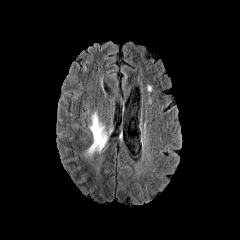
FLAIR MR.
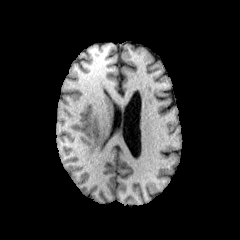
Same slice, T1-weighted magnetic resonance.
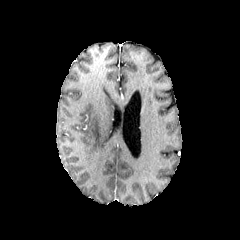
Same slice, post-contrast T1-weighted MR image.
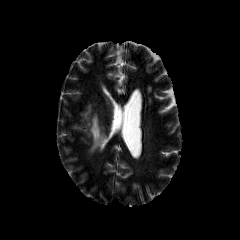
T2-weighted magnetic resonance of the same slice.
Brain, 240x240 px
The edema is bounded by {"x1": 89, "y1": 113, "x2": 108, "y2": 152}.